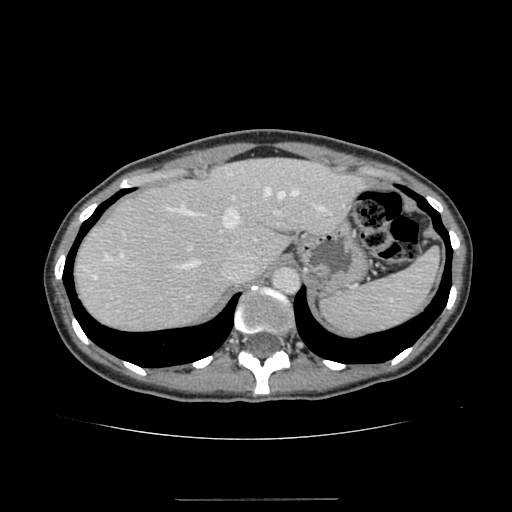 Liver. CT slice.

Liver — [76,158,370,332].